FLAIR MR.
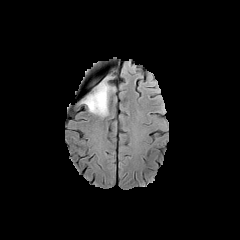
T1-weighted MR image.
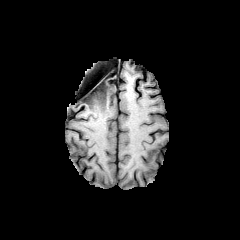
Post-contrast T1-weighted MR image.
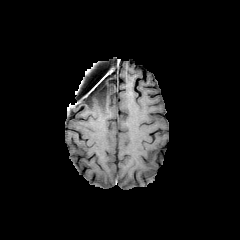
T2-weighted MR image.
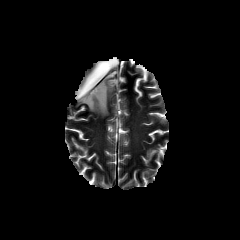
240x240 px
Non-enhancing tumor core at [x1=81, y1=78, x2=105, y2=103].
Edema at [x1=86, y1=78, x2=99, y2=91], [x1=84, y1=80, x2=113, y2=115].